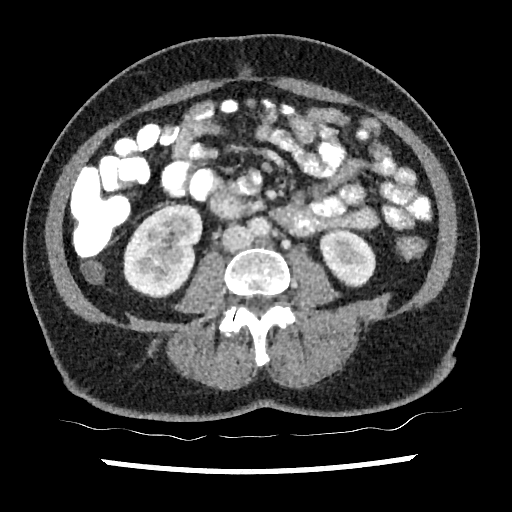 Computed tomography

Segmented structures:
- kidney: box(321, 231, 374, 285); box(125, 205, 201, 295)